Abdomen. CT. Image size 512x512. Field of view 472x472 mm.
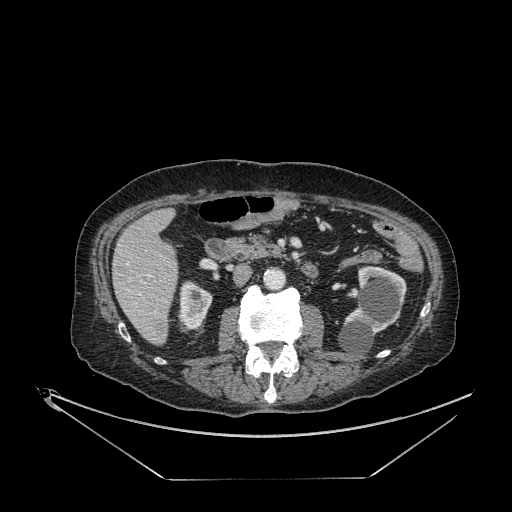 Findings:
- liver: x1=113 y1=209 x2=177 y2=345
- focal liver lesion: x1=155 y1=323 x2=165 y2=331
- kidney: x1=358 y1=266 x2=405 y2=302, x1=345 y1=307 x2=399 y2=333, x1=179 y1=282 x2=211 y2=328